Image width 240 mm
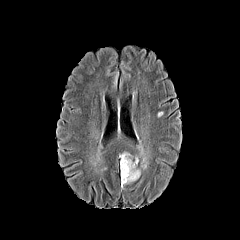
FLAIR MR image.
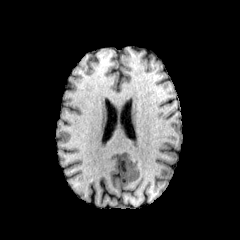
T1-weighted MRI.
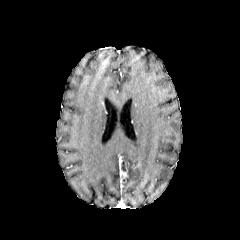
Post-contrast T1-weighted MR image of the same slice.
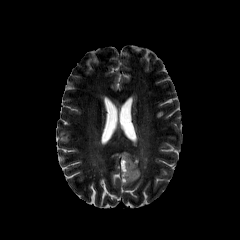
T2-weighted magnetic resonance.
Enhancing tumor — l=120, t=160, r=128, b=183.
Edema — l=121, t=151, r=140, b=187.